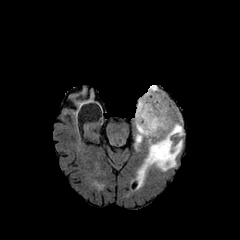
FLAIR MRI.
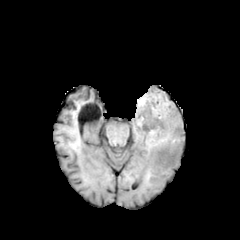
T1-weighted MR.
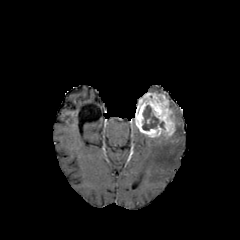
Post-contrast T1-weighted MR of the same slice.
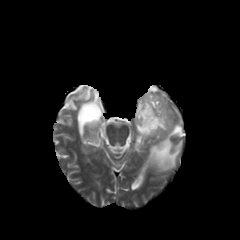
T2-weighted MRI of the same slice.
enhancing_tumor:
  - left=135, top=91, right=175, bottom=137
edema:
  - left=148, top=85, right=160, bottom=92
  - left=135, top=110, right=184, bottom=188
  - left=134, top=125, right=147, bottom=151
non-enhancing_tumor_core:
  - left=142, top=105, right=158, bottom=130